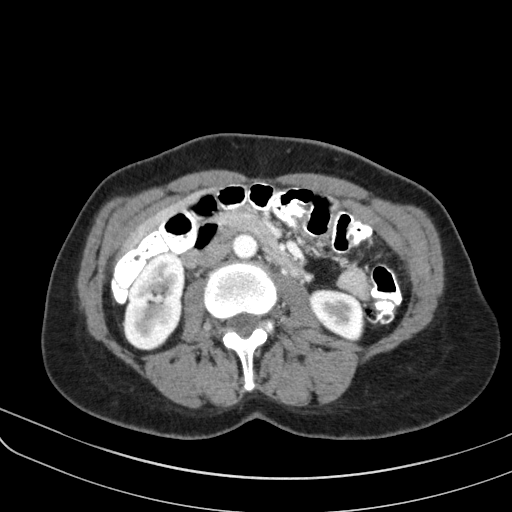 CT slice. <segmentation>
  <pancreas>box(216, 210, 271, 240)</pancreas>
</segmentation>